Abdomen | Slice 39/51 | CT slice 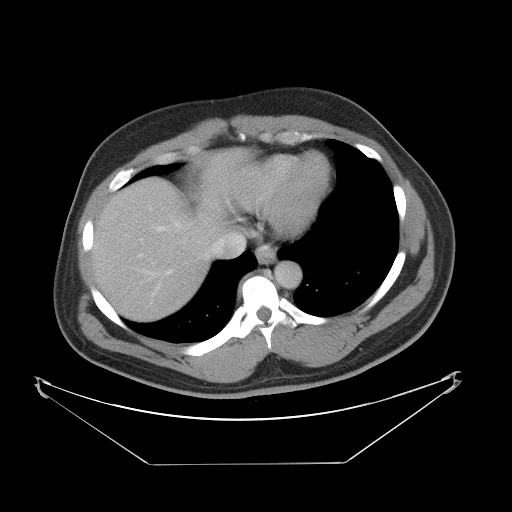

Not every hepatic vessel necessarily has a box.
<segmentation>
  <hepatic_vessel>[x1=204, y1=222, x2=207, y2=225], [x1=150, y1=273, x2=154, y2=275], [x1=167, y1=271, x2=170, y2=273], [x1=160, y1=272, x2=163, y2=278], [x1=180, y1=229, x2=243, y2=255]</hepatic_vessel>
</segmentation>